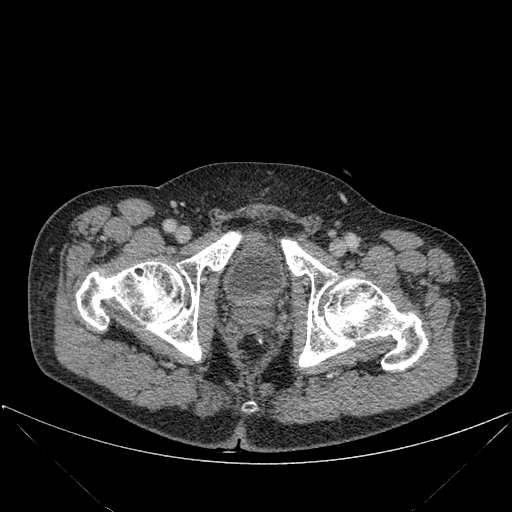 CT scan slice. {
  "bone": [
    "left=244, top=401, right=255, bottom=410",
    "left=76, top=232, right=241, bottom=360",
    "left=281, top=239, right=427, bottom=369"
  ]
}